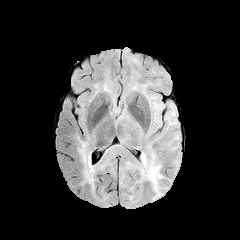
FLAIR MRI.
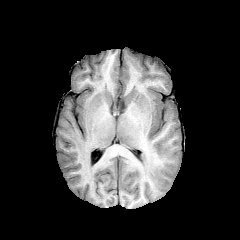
T1-weighted MRI of the same slice.
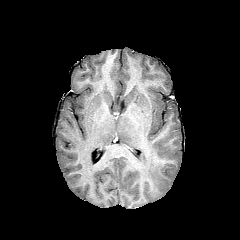
Post-contrast T1-weighted magnetic resonance.
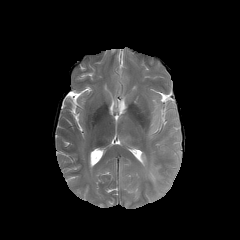
T2-weighted MR.
Brain
edema: {"x1": 78, "y1": 142, "x2": 103, "y2": 185}, {"x1": 140, "y1": 154, "x2": 161, "y2": 192}